Field of view 370x370 mm. Computed tomography. Slice index 15.
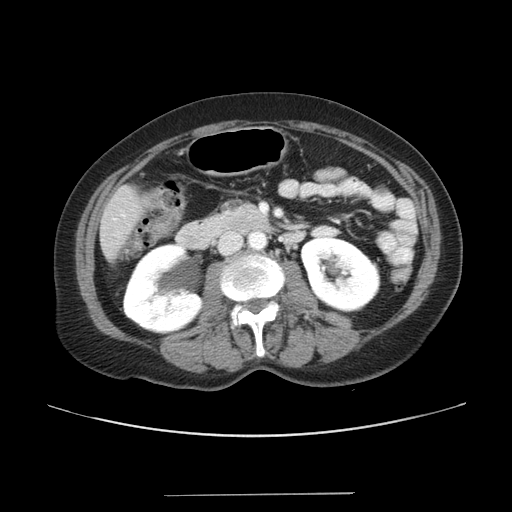

Segmented structures:
* colon tumor: [149, 220, 169, 241]